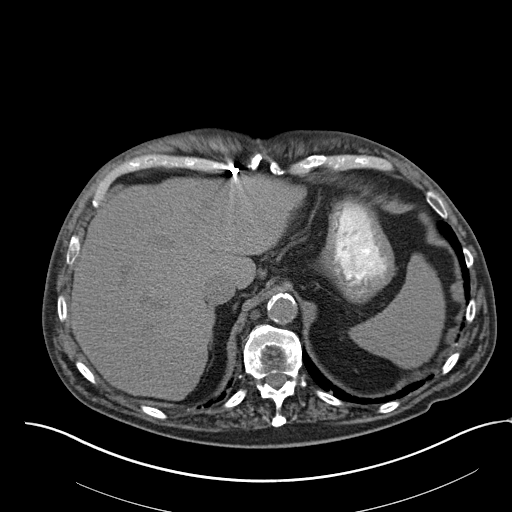

Computed tomography
{"spleen": ["(352,257,444,367)"]}